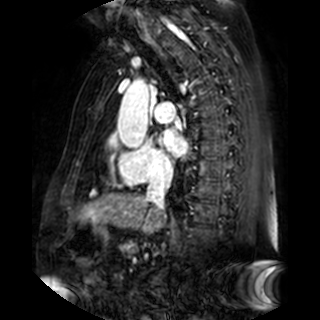

320x320; Cardiac; MR image
Left atrium = <bbox>162, 128, 188, 156</bbox>.